Slice 61/155.
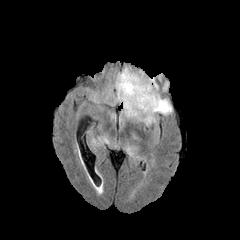
FLAIR magnetic resonance.
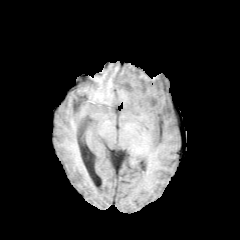
T1-weighted magnetic resonance of the same slice.
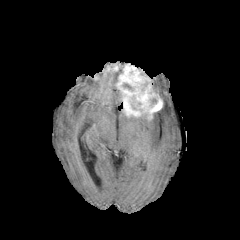
Same slice, post-contrast T1-weighted MR.
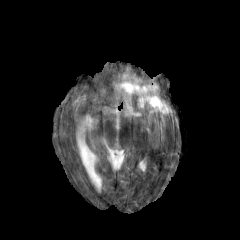
Same slice, T2-weighted MRI.
<segmentation>
  <non-enhancing_tumor_core>box(123, 83, 133, 90)</non-enhancing_tumor_core>
  <edema>box(97, 136, 109, 144); box(111, 69, 122, 88); box(106, 110, 116, 121); box(119, 111, 125, 124); box(101, 89, 122, 105); box(131, 77, 172, 130); box(90, 93, 99, 103)</edema>
  <enhancing_tumor>box(115, 63, 162, 121)</enhancing_tumor>
</segmentation>